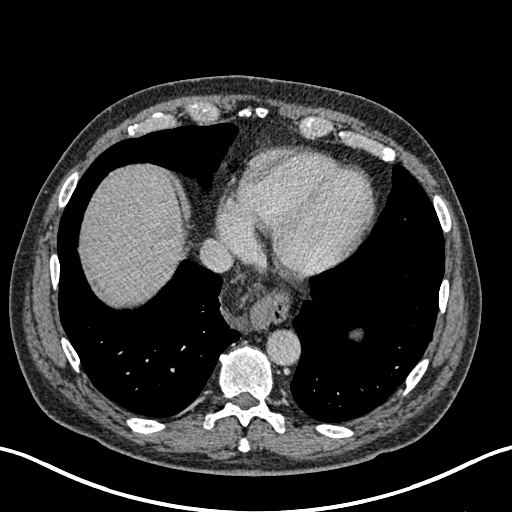 CT image.

{"liver": ["x1=81 y1=164 x2=183 y2=306"]}